Slice 3 of 18
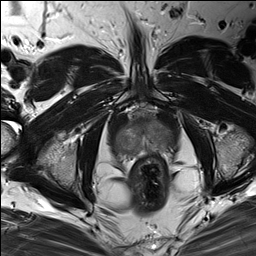
T2-weighted magnetic resonance.
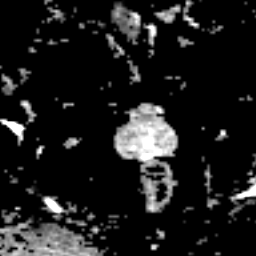
ADC magnetic resonance.
The prostate is bounded by [118,120,170,152].